CT | Liver | Image size 512x512

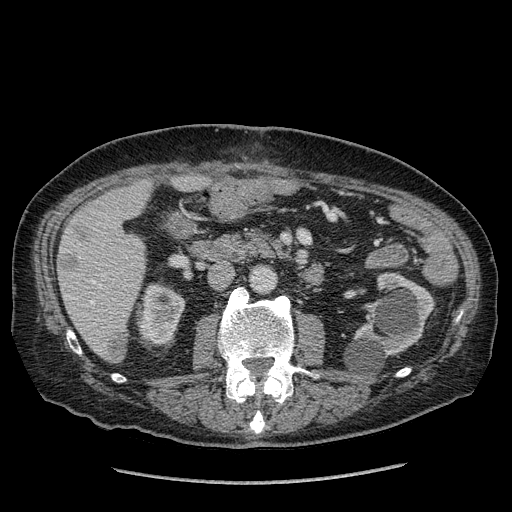
2 kidney regions appear at bbox(139, 285, 184, 343); bbox(354, 272, 433, 355). 2 liver regions appear at bbox(173, 174, 211, 191); bbox(58, 179, 151, 362). 3 liver lesion regions appear at bbox(108, 332, 126, 361); bbox(58, 253, 78, 267); bbox(76, 224, 84, 234).